CT slice
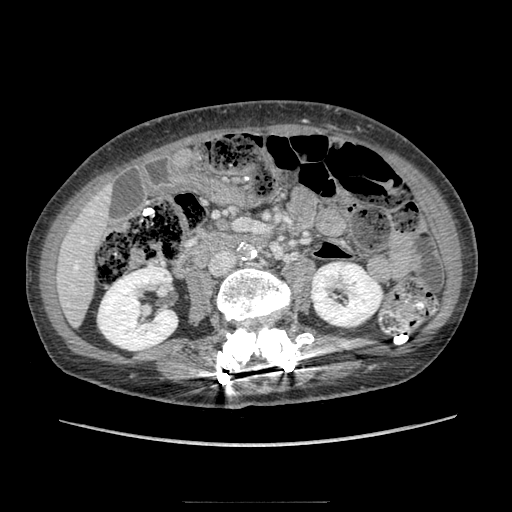

The pancreas is bounded by <box>197,229,237,252</box>.